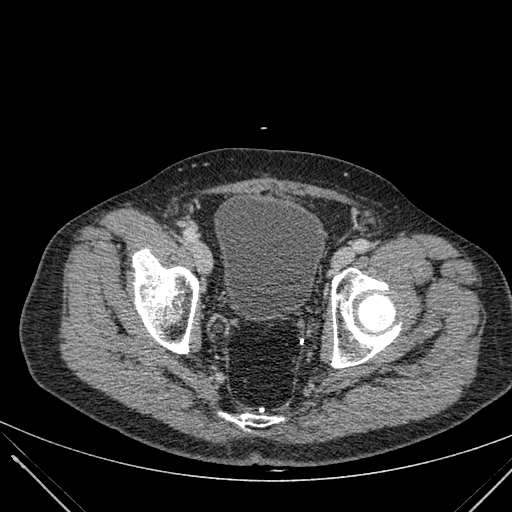 Pelvis; CT slice
{
  "urinary_bladder": [
    "214,198,325,317"
  ]
}